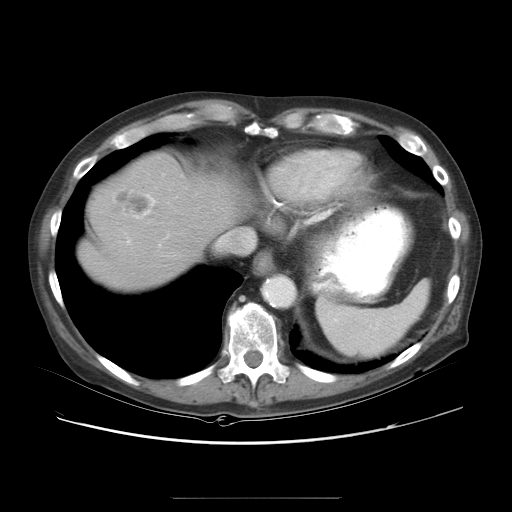 CT image

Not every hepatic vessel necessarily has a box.
Liver tumor: bbox(118, 193, 147, 212).
Hepatic vessel: bbox(248, 237, 252, 244).